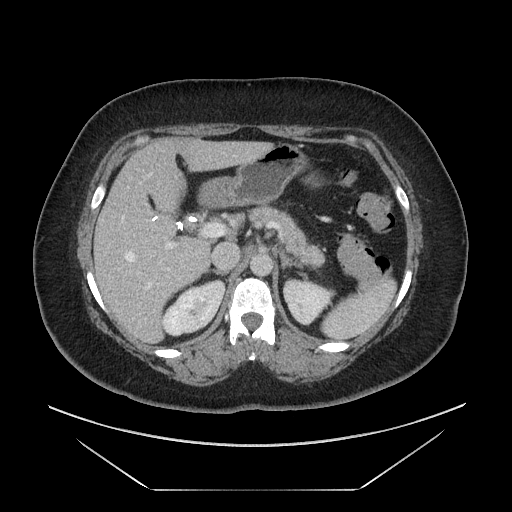
CT slice; Abdomen; 512x512
Pancreas — (250,207,323,265).